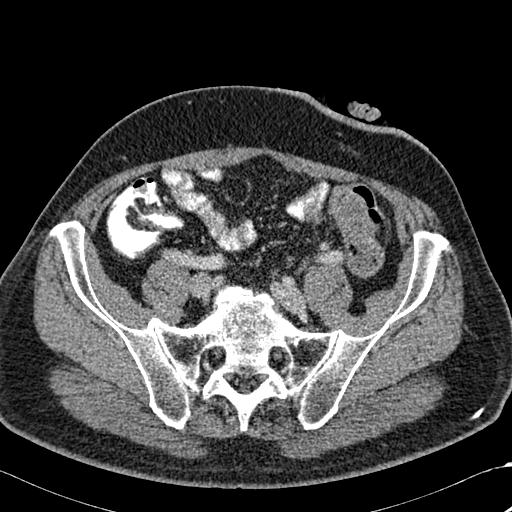

CT slice

The bone appears at (x1=50, y1=221, x2=448, y2=430).